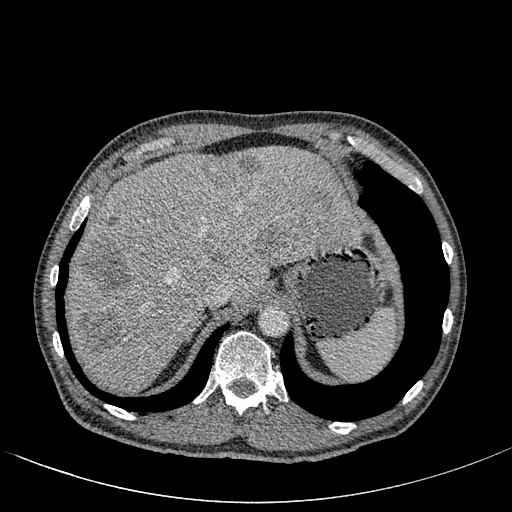
512x512 | CT image
Liver lesion: bounding box 109:217:117:224, 83:240:131:294, 258:228:282:251, 206:153:260:186, 78:311:123:353, 308:190:332:211, 213:245:227:263.
Liver: bounding box 69:146:361:392.